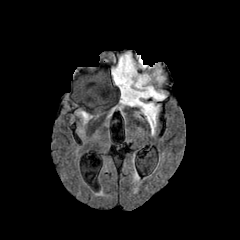
FLAIR MR.
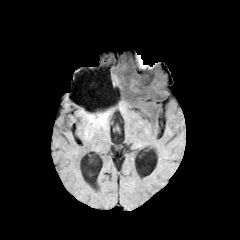
T1-weighted MRI.
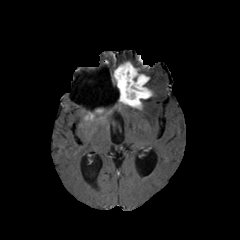
Post-contrast T1-weighted MR image.
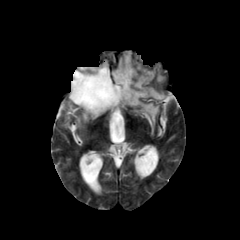
T2-weighted MRI.
The non-enhancing tumor core is at 134:65:150:77. 4 edema regions appear at 138:100:159:133, 148:75:166:101, 153:70:164:82, 116:52:133:67. The enhancing tumor is located at 114:61:152:107.